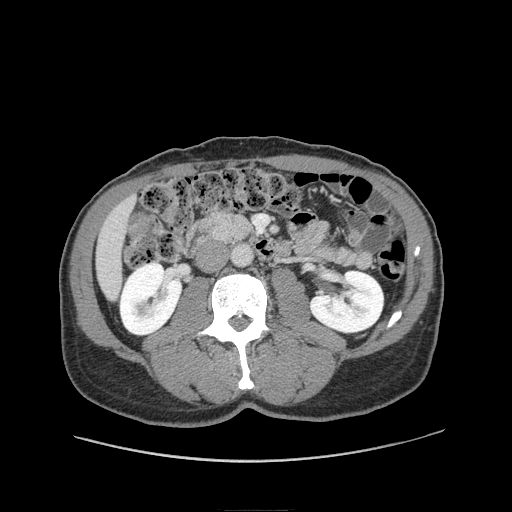

CT
pancreas:
  - 209,213,252,241